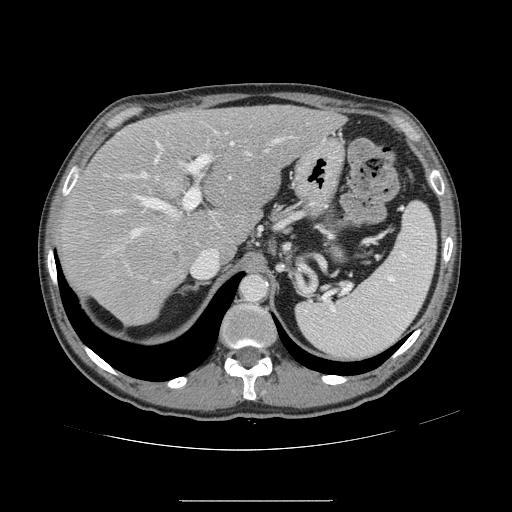

Image size 512x512; CT slice; Liver
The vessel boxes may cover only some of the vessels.
• hepatic vessel (most prominent 15 of 20): rect(131, 228, 144, 238); rect(187, 154, 210, 173); rect(111, 210, 120, 212); rect(214, 131, 217, 133); rect(134, 195, 175, 215); rect(156, 176, 158, 179); rect(183, 189, 200, 208); rect(137, 172, 146, 177); rect(156, 142, 163, 153); rect(245, 152, 249, 155); rect(289, 136, 291, 137); rect(120, 175, 128, 177); rect(154, 154, 159, 162); rect(114, 247, 117, 250); rect(273, 138, 282, 142)
• liver tumor: rect(124, 238, 177, 278)